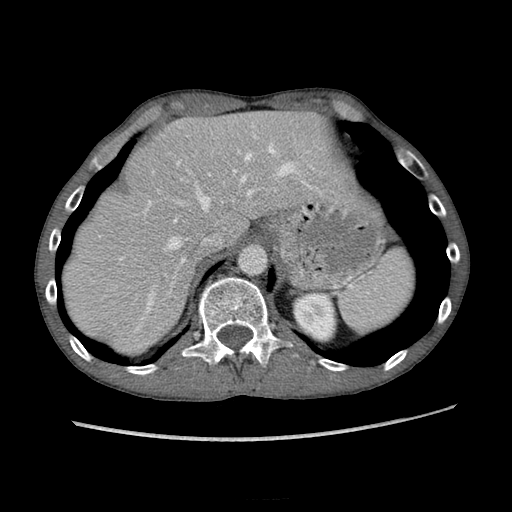
512x512 px | Liver | CT slice
The liver is located at region(63, 109, 374, 354). The kidney is located at region(295, 294, 333, 338).